Brain. 240x240 px. Slice 102/155.
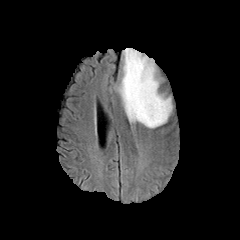
FLAIR magnetic resonance.
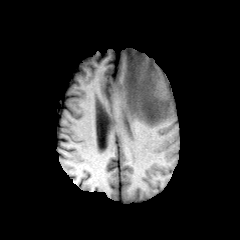
T1-weighted magnetic resonance of the same slice.
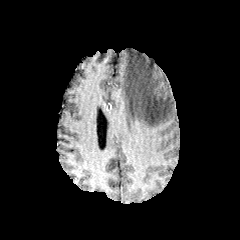
Post-contrast T1-weighted magnetic resonance.
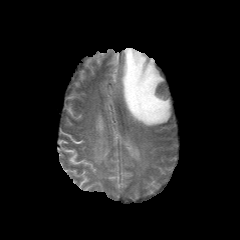
Same slice, T2-weighted magnetic resonance.
The edema lies within 118,48,171,127.